FLAIR MR image.
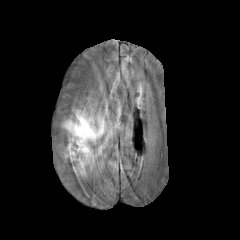
T1-weighted MR image.
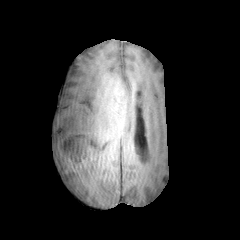
Post-contrast T1-weighted MR image.
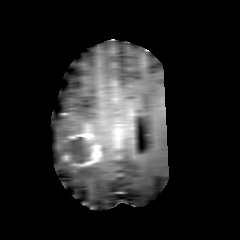
T2-weighted magnetic resonance.
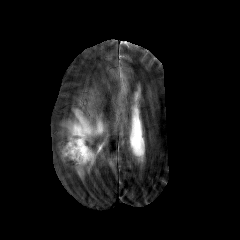
The edema is at rect(62, 103, 105, 138). 2 enhancing tumor regions are bounded by rect(70, 125, 96, 142); rect(81, 144, 102, 165). The non-enhancing tumor core is at rect(62, 126, 99, 167).